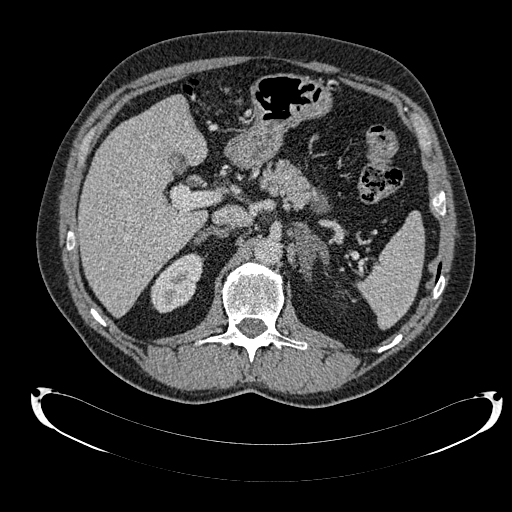 Abdomen; CT image; Image size 512x512

liver:
  - 78:96:206:315
kidney:
  - 151:254:201:312